Head. Slice index 84.
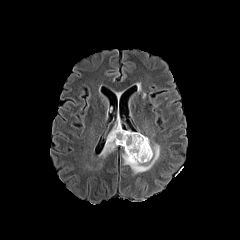
FLAIR MRI.
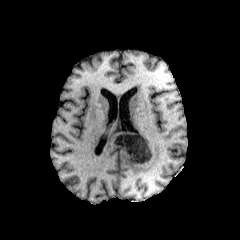
T1-weighted magnetic resonance of the same slice.
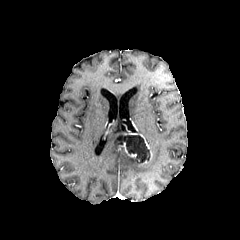
Same slice, post-contrast T1-weighted magnetic resonance.
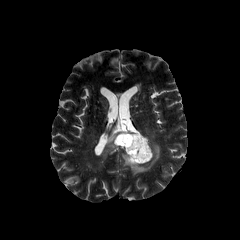
T2-weighted MR.
The non-enhancing tumor core is at 116, 131, 150, 163. The enhancing tumor is located at 129, 132, 149, 148. 2 edema regions appear at 99, 120, 122, 157; 121, 132, 160, 174.